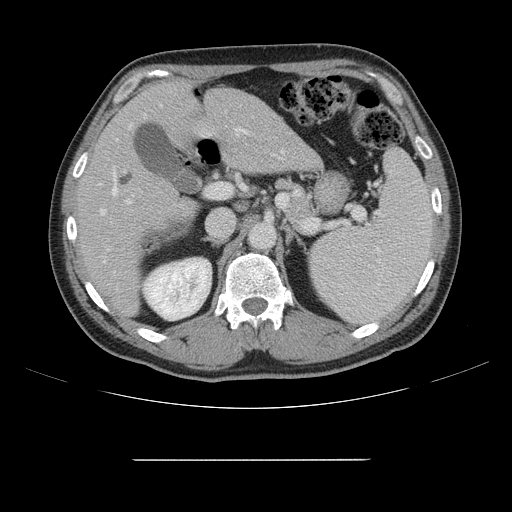
Liver, CT scan slice

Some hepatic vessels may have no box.
{
  "hepatic_vessel": [
    "(280,149,284,152)",
    "(103,260,104,262)",
    "(112,168,117,194)",
    "(234,128,249,133)",
    "(159,104,161,105)",
    "(125,200,130,203)",
    "(98,183,100,184)",
    "(271,154,275,155)",
    "(100,209,105,214)"
  ]
}